Brain.
FLAIR MR.
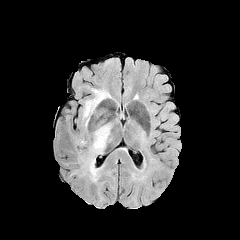
T1-weighted MR.
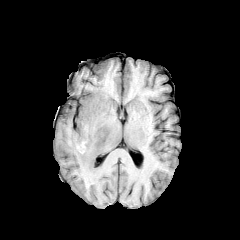
Post-contrast T1-weighted MRI.
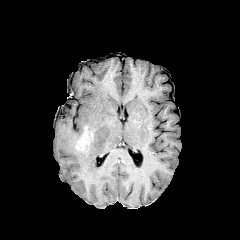
T2-weighted MRI.
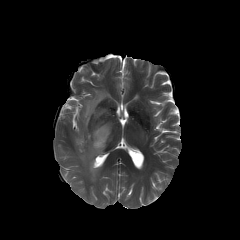
Edema at 82 88 113 127, 80 124 111 182.
Enhancing tumor at 75 133 88 150.